FLAIR MR image.
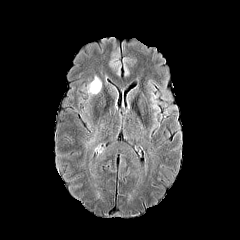
T1-weighted MRI.
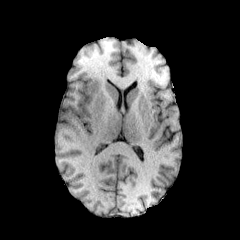
Post-contrast T1-weighted MR.
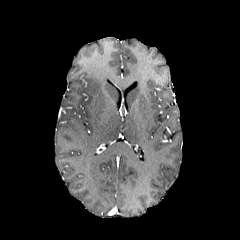
T2-weighted MRI.
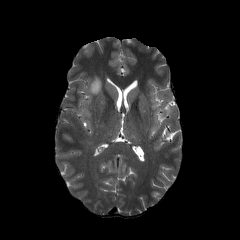
<segmentation>
  <edema>rect(83, 76, 101, 96)</edema>
</segmentation>